Slice 13/41; CT; Abdomen
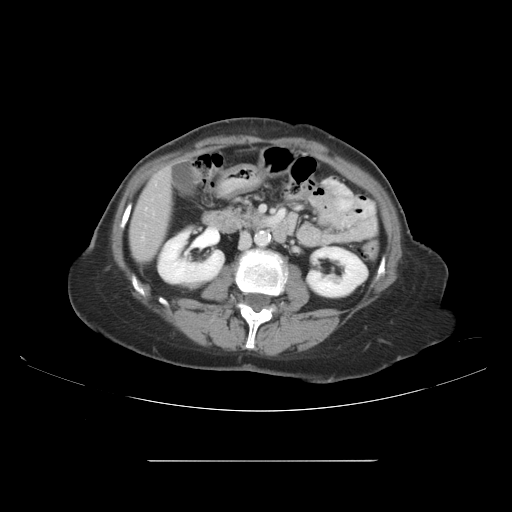
The pancreas lies within box(228, 209, 251, 222).